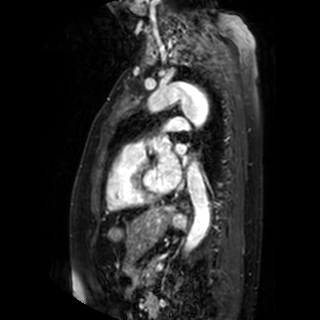

320x320 px. MR.

{
  "left_atrium": [
    "x1=176, y1=144, x2=185, y2=154",
    "x1=159, y1=151, x2=181, y2=189",
    "x1=182, y1=156, x2=188, y2=165"
  ]
}